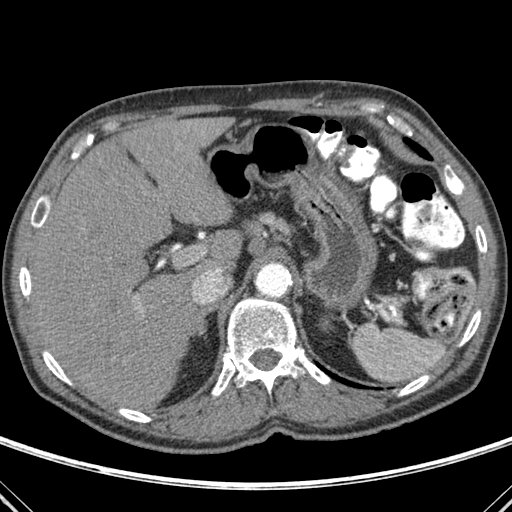
CT slice
9 bone regions are located at (445,165,463,194), (398,375,428,395), (31,196,47,227), (119,409,150,422), (476,225,486,252), (43,351,71,384), (460,310,480,345), (212,298,330,395), (19,267,31,296). 2 liver regions are bounded by (28,116,235,410), (212,230,241,266). 2 lung regions are located at (403,138,431,160), (317,363,366,388).